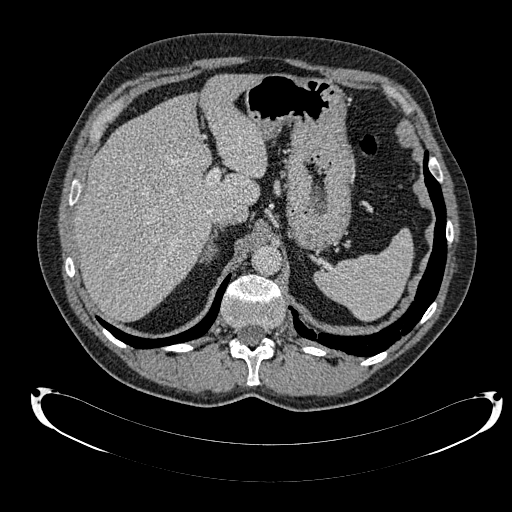
512x512, CT
<segmentation>
  <liver><bbox>75, 74, 266, 321</bbox></liver>
</segmentation>